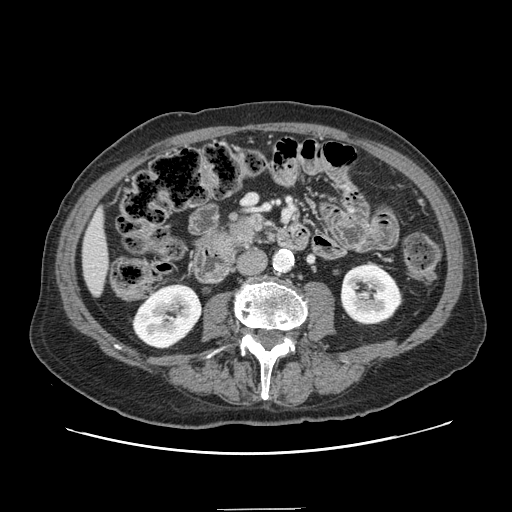 Abdomen; CT slice
The pancreas is bounded by rect(224, 214, 260, 249).